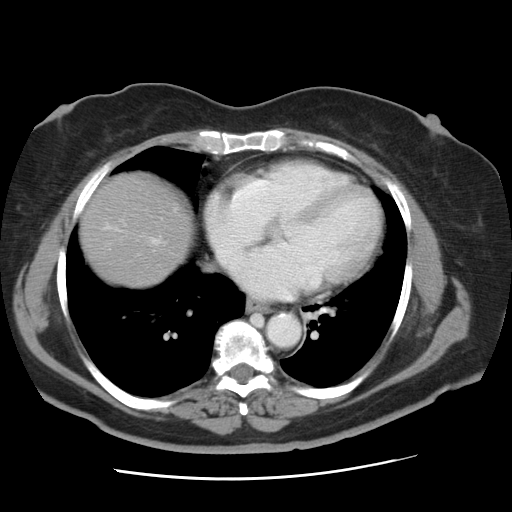
CT scan slice; Abdomen

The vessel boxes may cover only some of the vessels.
hepatic vessel: [x1=217, y1=257, x2=228, y2=267], [x1=152, y1=238, x2=159, y2=243]